CT slice, Slice 105/168

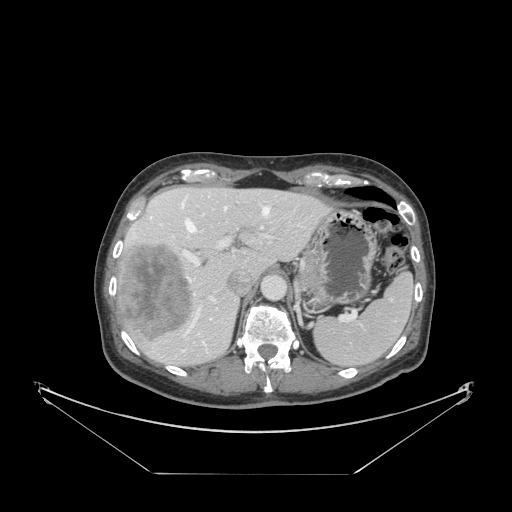 spleen: {"x1": 314, "y1": 273, "x2": 413, "y2": 366}